Abdomen | Slice index 16 | CT 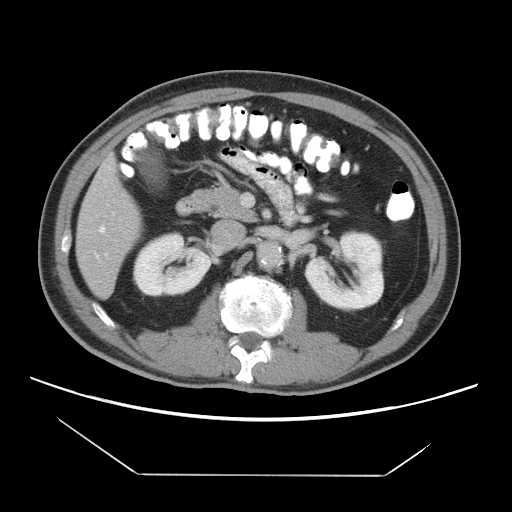

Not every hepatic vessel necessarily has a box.
9 hepatic vessel regions are bounded by 105 253 107 256, 92 251 99 259, 119 217 121 219, 112 212 114 214, 106 203 108 205, 96 215 98 216, 103 165 114 170, 99 226 104 232, 113 199 114 201.